FLAIR MR image.
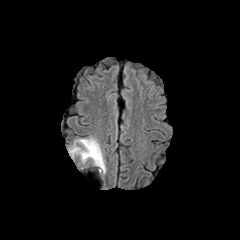
T1-weighted MRI.
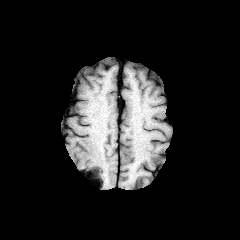
Post-contrast T1-weighted MR image.
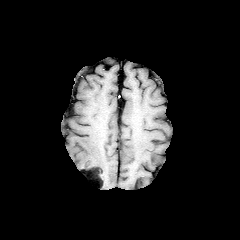
T2-weighted MR.
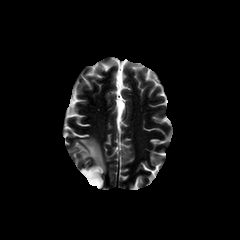
<segmentation>
  <edema>left=68, top=136, right=106, bottom=175</edema>
</segmentation>